Field of view 240 mm wide, 1.00 mm slice spacing.
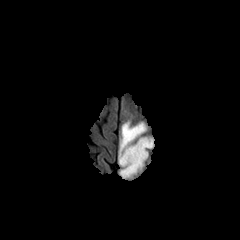
FLAIR MRI.
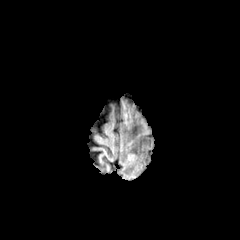
T1-weighted MR image.
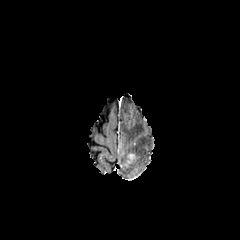
Same slice, post-contrast T1-weighted MRI.
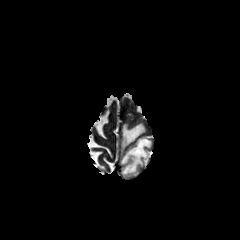
Same slice, T2-weighted MR.
edema: region(119, 120, 153, 179)